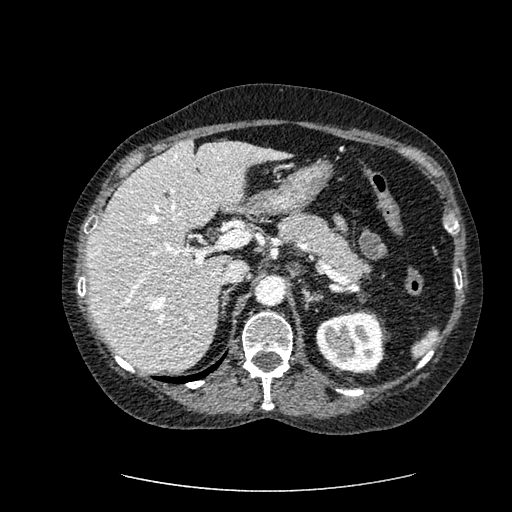

Abdomen. Computed tomography.

{"liver": ["rect(88, 139, 294, 371)"], "kidney": ["rect(317, 312, 382, 372)"], "hepatic_lesion": ["rect(163, 190, 170, 199)"]}